CT image 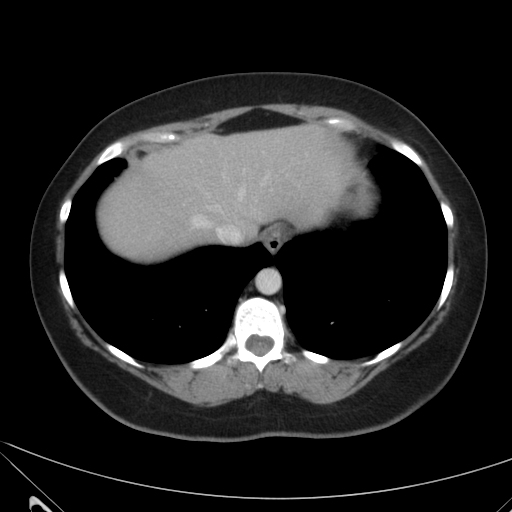

liver: [x1=100, y1=124, x2=348, y2=256]